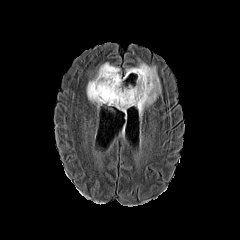
FLAIR MR.
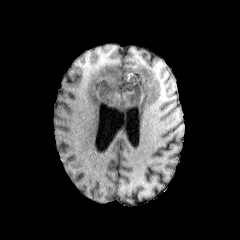
T1-weighted MR.
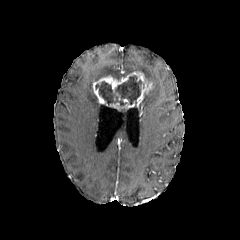
Post-contrast T1-weighted MR of the same slice.
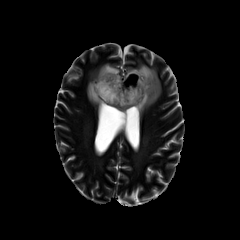
Same slice, T2-weighted magnetic resonance.
240x240.
Edema: bounding box left=87, top=63, right=122, bottom=109; left=126, top=60, right=161, bottom=118.
Enhancing tumor: bounding box left=110, top=98, right=134, bottom=109; left=96, top=71, right=154, bottom=106; left=93, top=85, right=106, bottom=103.
Non-enhancing tumor core: bounding box left=95, top=75, right=141, bottom=106.